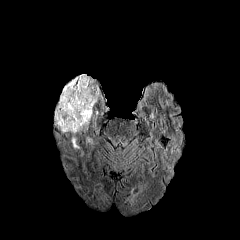
FLAIR magnetic resonance.
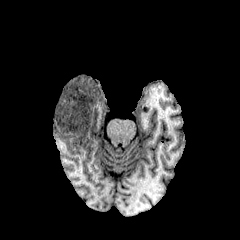
T1-weighted MR image.
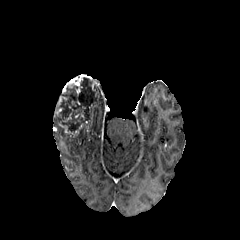
Same slice, post-contrast T1-weighted MRI.
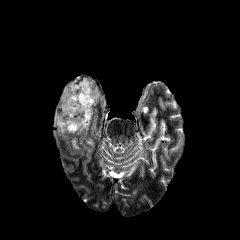
T2-weighted MR of the same slice.
Brain
Enhancing tumor: {"x1": 63, "y1": 74, "x2": 91, "y2": 93}.
Non-enhancing tumor core: {"x1": 53, "y1": 76, "x2": 101, "y2": 147}.